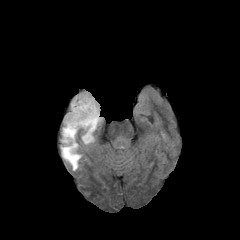
FLAIR magnetic resonance.
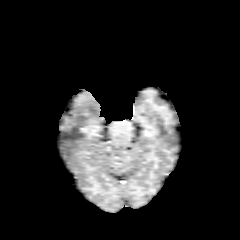
T1-weighted MRI of the same slice.
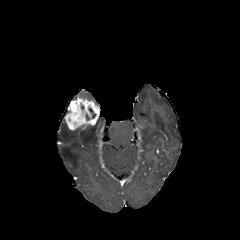
Same slice, post-contrast T1-weighted MR.
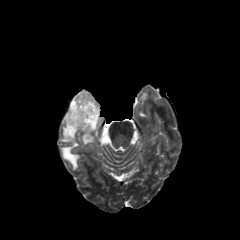
T2-weighted MR of the same slice.
Image size 240x240.
The enhancing tumor is at 64,91,99,130. 2 edema regions are located at 81,117,102,144; 60,124,81,170.